Field of view 387x387 mm. CT image. Abdomen. Slice 372 of 846.
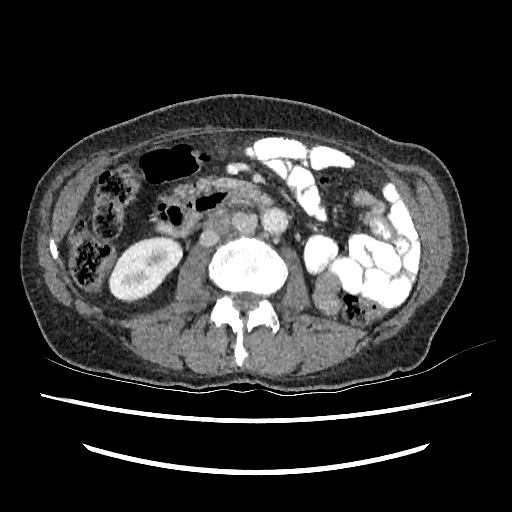
Kidney: bbox=[110, 238, 182, 299].